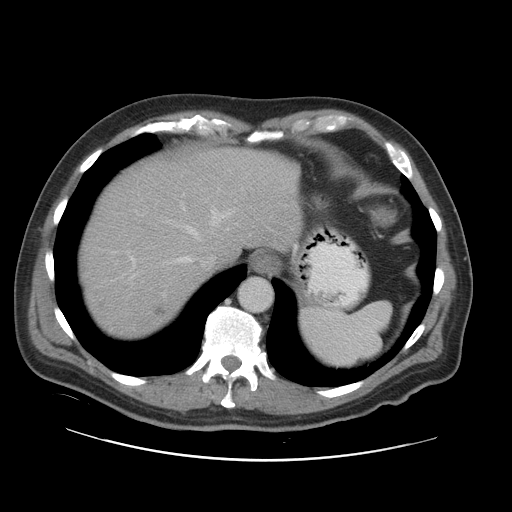
512x512; CT
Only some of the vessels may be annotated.
The liver tumor appears at [x1=156, y1=308, x2=165, y2=315]. 2 hepatic vessel regions appear at [x1=186, y1=226, x2=198, y2=238], [x1=211, y1=211, x2=220, y2=225].